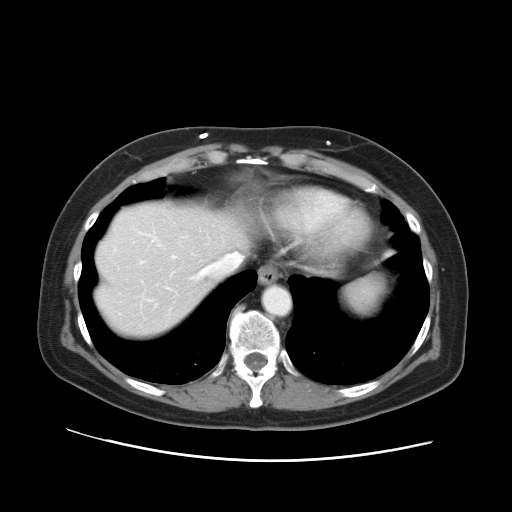 Abdomen; Computed tomography
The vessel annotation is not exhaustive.
Hepatic vessel at [191,253,241,280].